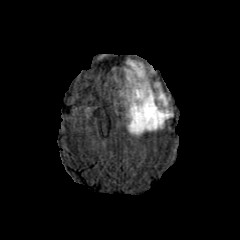
FLAIR magnetic resonance.
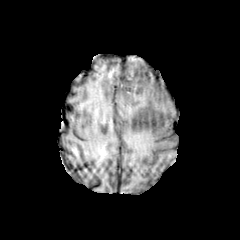
T1-weighted MR image.
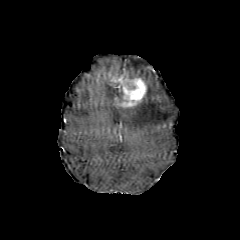
Post-contrast T1-weighted MR.
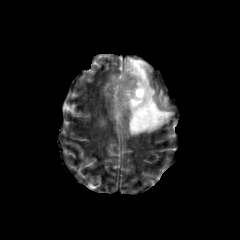
T2-weighted MRI.
Head
Findings:
* enhancing tumor: [119,74,146,106]
* edema: [124,58,173,135]